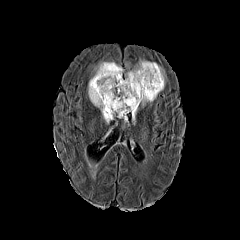
FLAIR MRI.
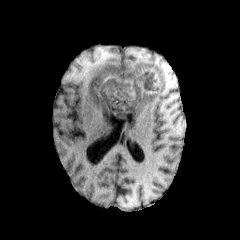
T1-weighted MR of the same slice.
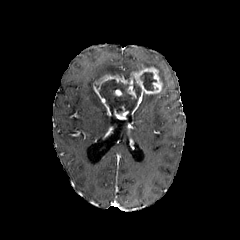
Post-contrast T1-weighted magnetic resonance.
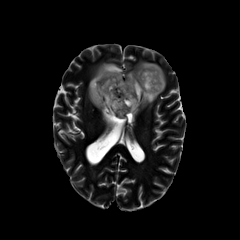
T2-weighted MRI.
Brain
Edema at [x1=141, y1=93, x2=158, y2=108], [x1=87, y1=61, x2=124, y2=124], [x1=124, y1=59, x2=166, y2=89].
Enhancing tumor at [x1=93, y1=64, x2=162, y2=116], [x1=113, y1=89, x2=122, y2=96], [x1=113, y1=106, x2=128, y2=119].
Non-enhancing tumor core at [x1=99, y1=78, x2=141, y2=117], [x1=140, y1=72, x2=156, y2=90].